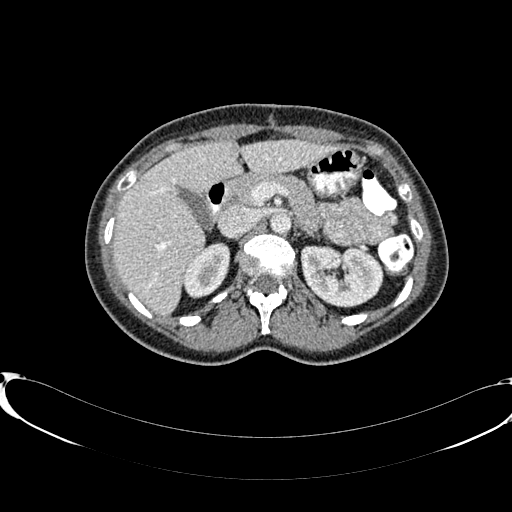

512x512 px. Computed tomography. Abdomen.
Liver at bbox(112, 140, 338, 314).
Kidney at bbox(302, 247, 381, 305); bbox(185, 245, 228, 295).